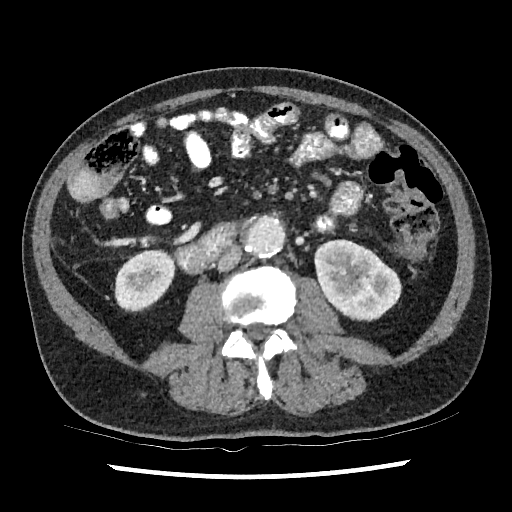 Image size 512x512; Abdomen; Computed tomography
- kidney: (315,240,400,320), (115,251,174,310)